Abdomen | 512x512 | Field of view 400x400 mm | Slice 29 of 103 | CT image
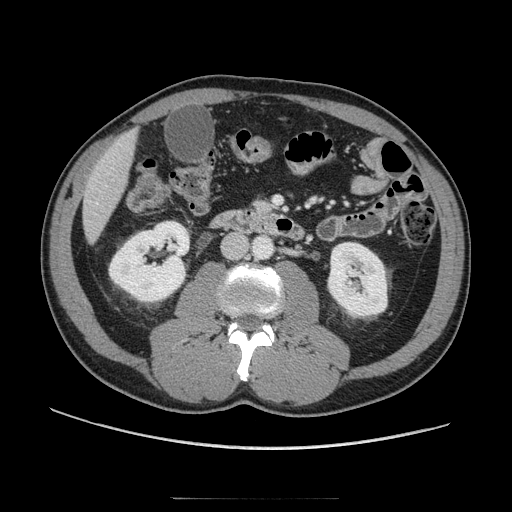
Annotated regions:
• pancreas: l=253, t=197, r=276, b=216